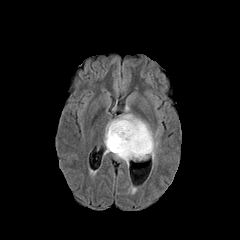
FLAIR MR.
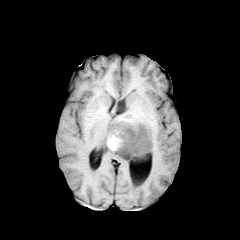
Same slice, T1-weighted magnetic resonance.
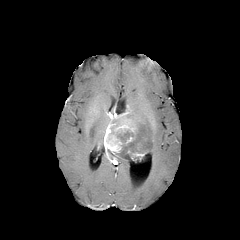
Post-contrast T1-weighted MR image.
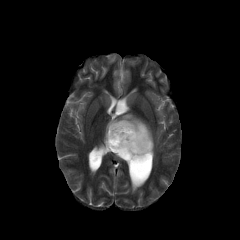
Same slice, T2-weighted MRI.
Image size 240x240.
enhancing tumor: left=104, top=119, right=137, bottom=155; left=131, top=152, right=145, bottom=160 | non-enhancing tumor core: left=116, top=125, right=150, bottom=161 | edema: left=105, top=98, right=158, bottom=161; left=113, top=155, right=129, bottom=167